Slice 575 of 846. CT image. 512x512. 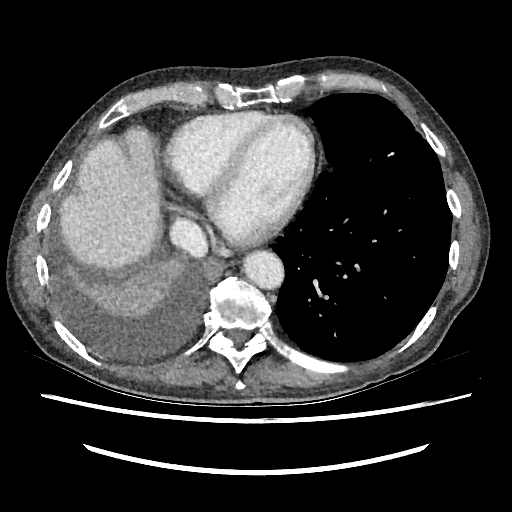

The liver is located at box=[61, 130, 158, 268].